MR. Medial temporal lobe. Slice 15/39. 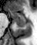
Annotated regions:
- anterior hippocampus: left=8, top=9, right=25, bottom=19
- posterior hippocampus: left=14, top=20, right=25, bottom=27